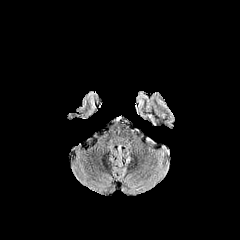
FLAIR MR.
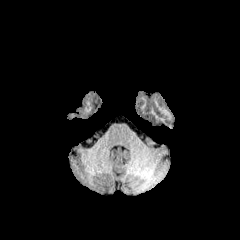
Same slice, T1-weighted MRI.
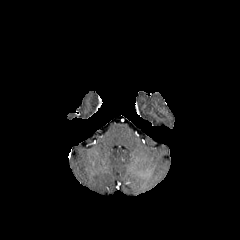
Same slice, post-contrast T1-weighted magnetic resonance.
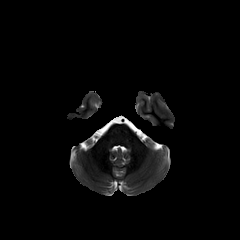
T2-weighted magnetic resonance of the same slice.
Head
edema:
  - <box>157,100,171,117</box>